Field of view 240 mm wide, 1.00 mm slice spacing
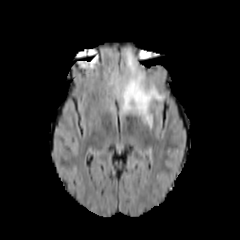
FLAIR magnetic resonance.
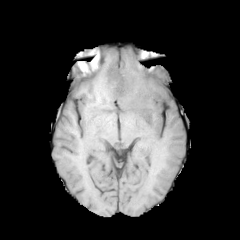
T1-weighted MR image.
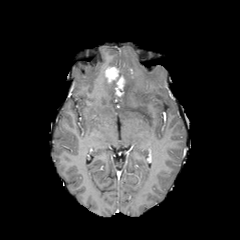
Post-contrast T1-weighted MRI.
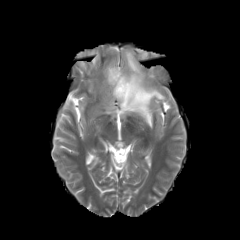
Same slice, T2-weighted MR image.
edema:
  - [118,49,164,129]
enhancing_tumor:
  - [104,66,125,96]